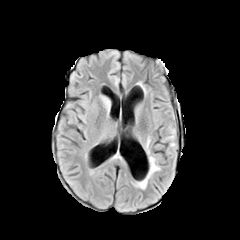
FLAIR MRI.
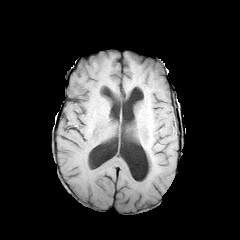
Same slice, T1-weighted MRI.
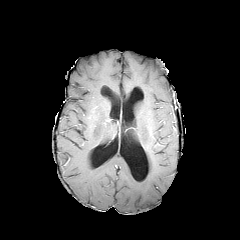
Post-contrast T1-weighted MR image of the same slice.
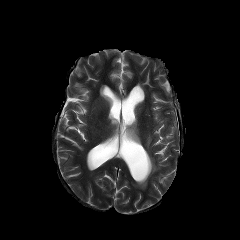
T2-weighted MR image.
Head
Edema: l=163, t=127, r=175, b=140; l=135, t=136, r=161, b=189.